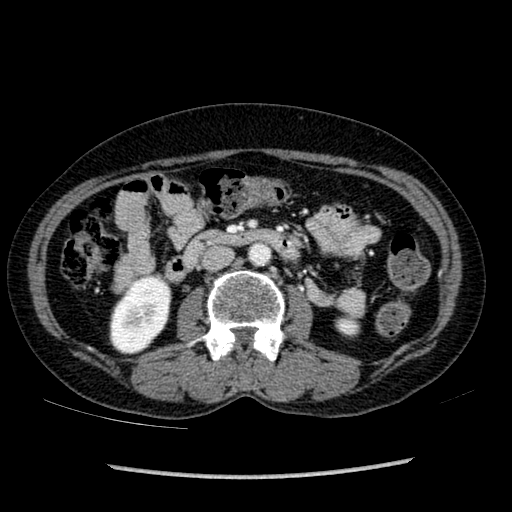

CT slice, 512x512

Kidney: bounding box x1=111, y1=277, x2=169, y2=352.